Hippocampus. MRI slice.
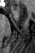
{"anterior_hippocampus": ["bbox(13, 7, 16, 11)"]}